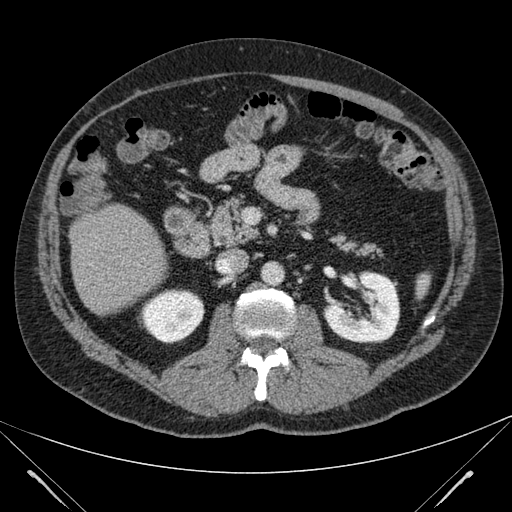

CT | 512x512

<segmentation>
  <kidney><box>325,272,398,341</box>, <box>143,290,203,341</box></kidney>
  <liver><box>70,205,166,314</box></liver>
</segmentation>